CT. Slice 451/816.
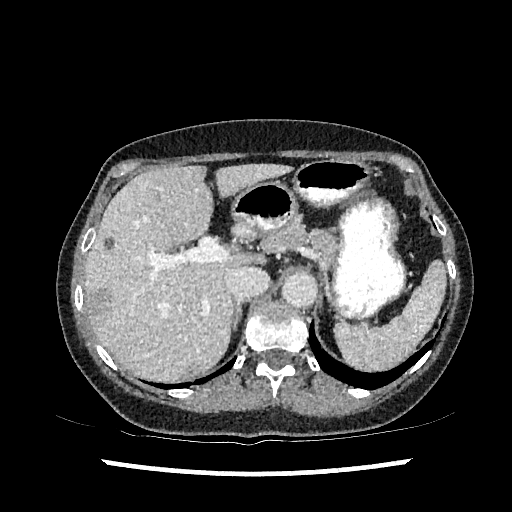
hepatic_lesion:
  - box(87, 288, 111, 324)
  - box(104, 237, 114, 248)
liver:
  - box(86, 166, 264, 378)
  - box(216, 165, 290, 197)